Slice index 57, CT slice, Abdomen
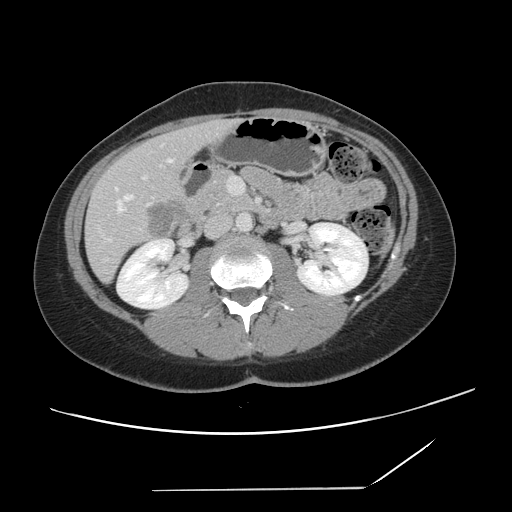 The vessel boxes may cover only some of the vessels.
<segmentation>
  <liver_tumor>147, 200, 185, 234</liver_tumor>
  <hepatic_vessel>125, 195, 133, 199; 115, 187, 117, 190; 117, 201, 123, 211; 105, 238, 111, 241; 143, 176, 146, 178; 168, 159, 172, 162; 147, 203, 149, 205</hepatic_vessel>
</segmentation>